CT scan slice, 512x512 px, Slice 498 of 811

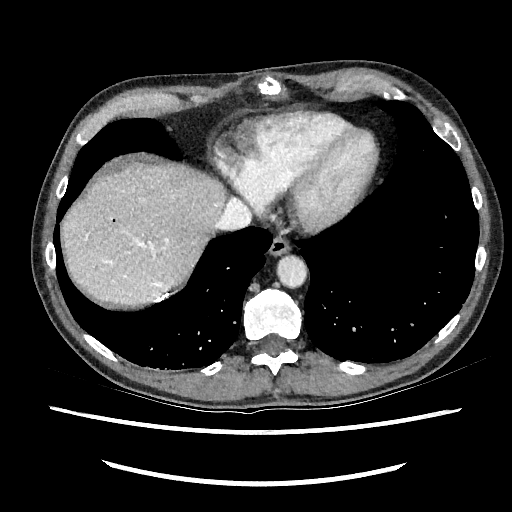
Liver: [62,162,225,304].